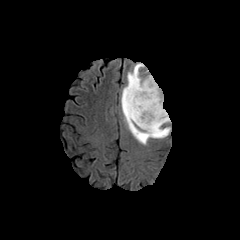
FLAIR MR.
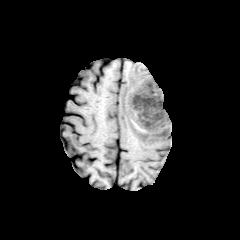
Same slice, T1-weighted MRI.
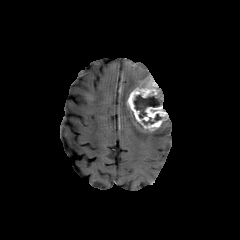
Post-contrast T1-weighted magnetic resonance.
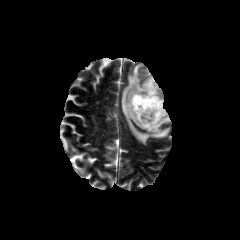
T2-weighted magnetic resonance of the same slice.
240x240 | Head
Findings:
- edema: [x1=120, y1=62, x2=171, y2=145]
- non-enhancing tumor core: [x1=133, y1=95, x2=159, y2=118]
- enhancing tumor: [x1=157, y1=122, x2=169, y2=133], [x1=125, y1=74, x2=168, y2=132]